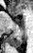
MR. 33x53 px. - posterior hippocampus: box=[8, 36, 22, 46]